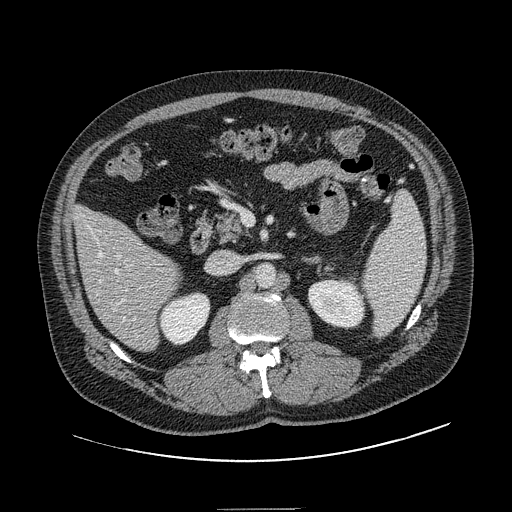

Computed tomography

Findings:
* pancreas: left=215, top=214, right=247, bottom=241